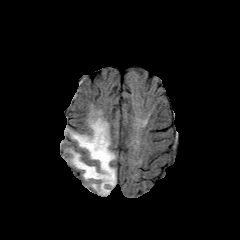
FLAIR magnetic resonance.
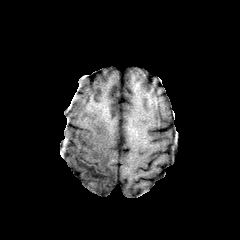
T1-weighted MR.
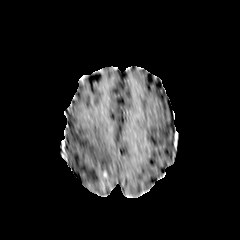
Same slice, post-contrast T1-weighted magnetic resonance.
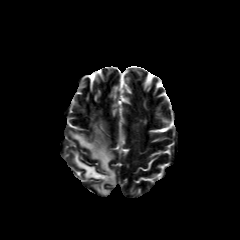
Same slice, T2-weighted MRI.
Head
non-enhancing_tumor_core:
  - x1=91 y1=170 x2=102 y2=178
  - x1=103 y1=175 x2=110 y2=190
edema:
  - x1=69 y1=118 x2=116 y2=195
enhancing_tumor:
  - x1=100 y1=172 x2=107 y2=190